Pelvis | Image width 306 mm | Slice index 29 | CT scan slice
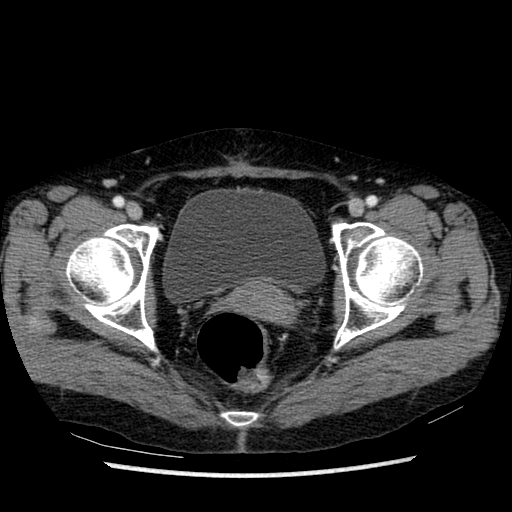

The urinary bladder is bounded by {"x1": 162, "y1": 187, "x2": 326, "y2": 303}.